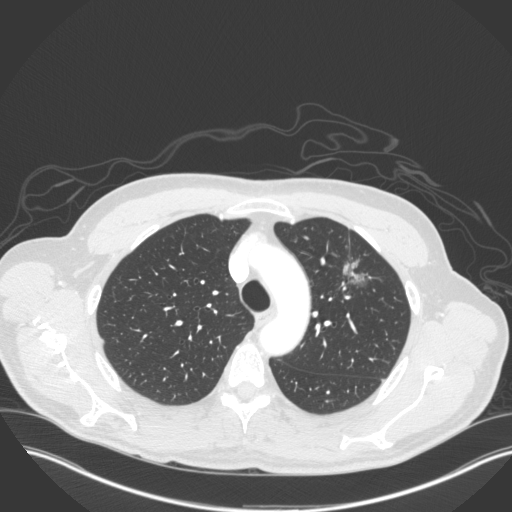
CT. Lung.

<segmentation>
  <lung_tumor>bbox=[338, 255, 372, 293]</lung_tumor>
</segmentation>